Field of view 383 mm wide, 1.50 mm slice spacing, CT scan slice, Liver, 512x512 px
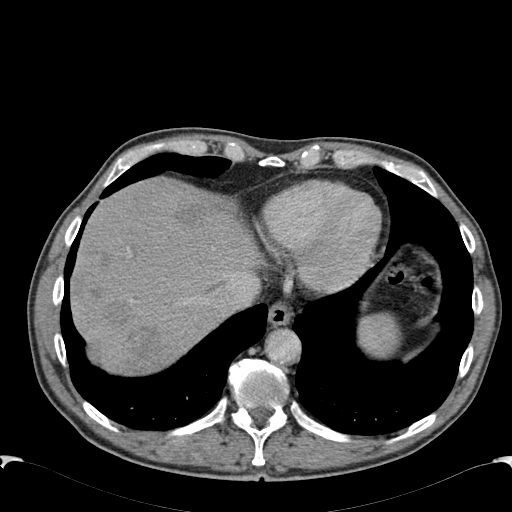
Liver: bounding box 71,176,259,374.
Liver lesion: bounding box 105,302,129,323; 90,288,99,298; 178,206,203,225; 128,327,182,373.